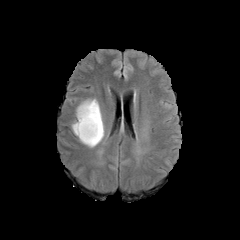
FLAIR magnetic resonance.
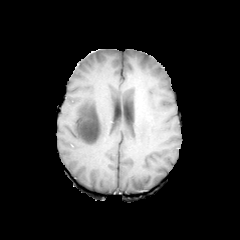
T1-weighted magnetic resonance of the same slice.
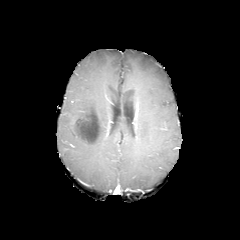
Post-contrast T1-weighted MR.
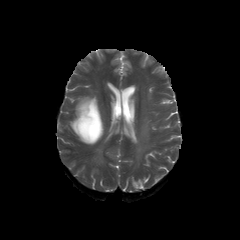
T2-weighted MR.
Brain
non-enhancing tumor core: l=78, t=108, r=99, b=141 | edema: l=70, t=97, r=107, b=147